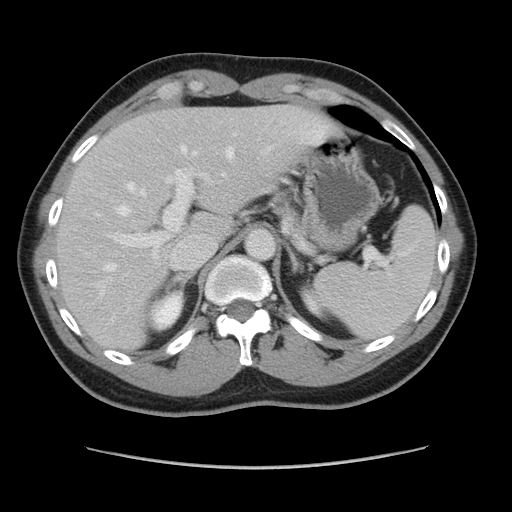

CT; Liver

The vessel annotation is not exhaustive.
Hepatic vessel: bounding box 96 282 104 295, 221 172 227 177, 181 145 186 153, 116 205 130 214, 141 188 145 196, 224 147 233 162, 104 263 115 271, 157 262 159 264, 190 154 198 158, 127 182 134 191, 262 150 265 152, 107 277 111 279, 107 166 210 253.